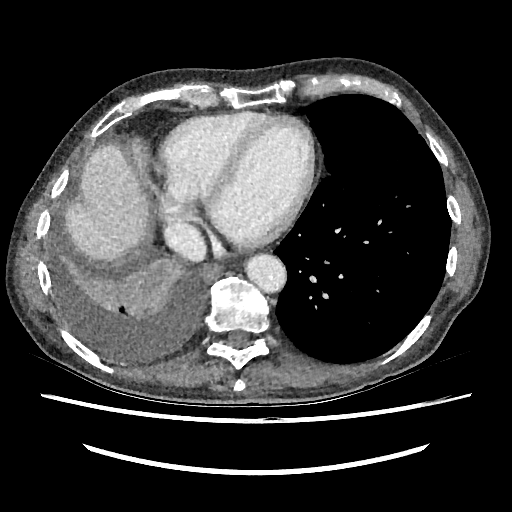 CT scan slice
Liver — 65,144,148,258; 132,138,144,166.